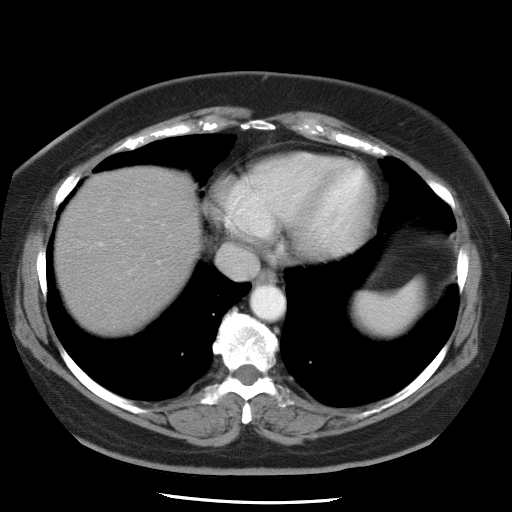

Liver; Computed tomography
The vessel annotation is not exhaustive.
2 hepatic vessel regions are bounded by <box>128,270,130,272</box>, <box>220,247,254,275</box>.